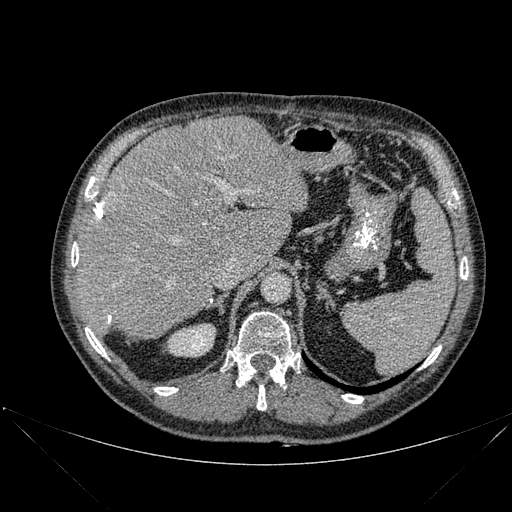 Computed tomography. lung:
  - 341:372:408:393
  - 303:355:339:385
liver:
  - 77:116:307:339
kidney:
  - 168:324:214:356
bone:
  - 460:263:468:279
  - 422:345:441:367
  - 342:394:363:403
  - 224:312:300:386
  - 154:387:177:395
  - 257:385:266:410
  - 451:191:458:207
  - 71:245:78:266
  - 85:177:96:197
  - 85:327:106:357